Field of view 480 mm wide, 5.00 mm slice spacing | CT slice 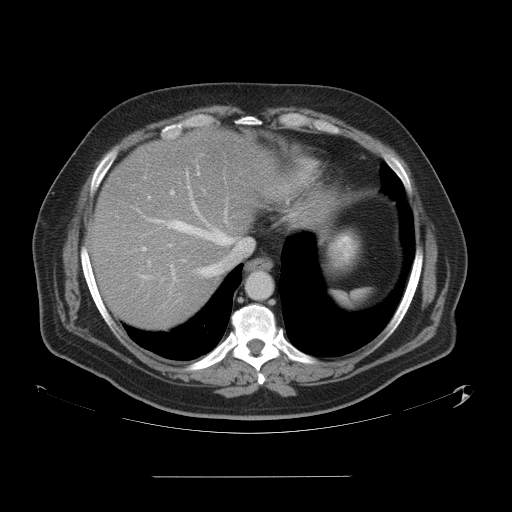

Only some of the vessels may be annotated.
{"hepatic_vessel": ["<box>169,244,171,246</box>", "<box>148,197,149,198</box>", "<box>197,172,199,175</box>", "<box>170,191,173,194</box>", "<box>224,207,227,222</box>", "<box>198,262,222,275</box>", "<box>138,274,151,279</box>", "<box>143,247,145,250</box>", "<box>167,220,235,245</box>", "<box>170,265,176,287</box>", "<box>161,278,163,280</box>", "<box>147,218,163,222</box>"]}